Field of view 400x400 mm, 512x512 px, CT image 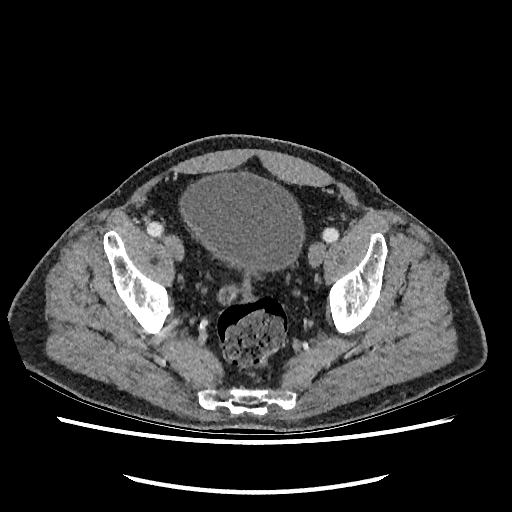

The urinary bladder is bounded by rect(181, 171, 304, 275).